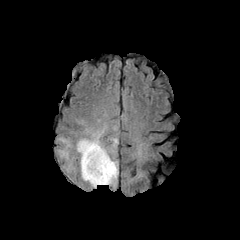
FLAIR MRI.
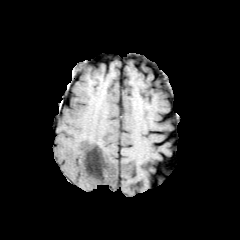
T1-weighted magnetic resonance of the same slice.
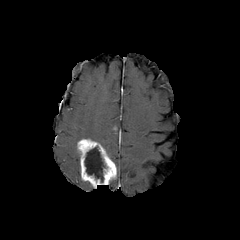
Post-contrast T1-weighted MR.
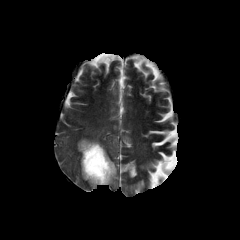
Same slice, T2-weighted MRI.
Brain, 240x240 px
Non-enhancing tumor core: bbox(84, 146, 107, 182).
Edema: bbox(55, 109, 119, 188).
Enhancing tumor: bbox(77, 139, 116, 187).